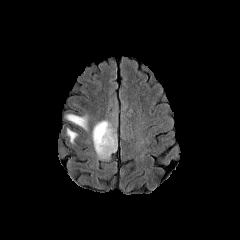
FLAIR magnetic resonance.
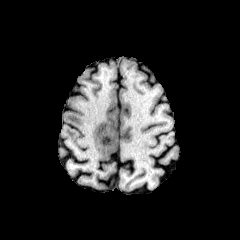
T1-weighted MR.
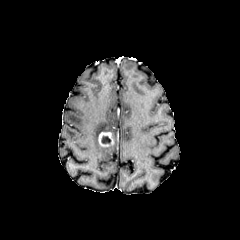
Same slice, post-contrast T1-weighted MR image.
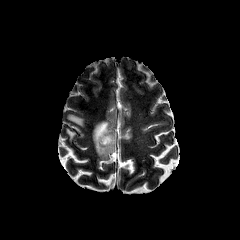
T2-weighted MRI of the same slice.
The non-enhancing tumor core lies within (left=101, top=135, right=111, bottom=144). The enhancing tumor is located at (left=98, top=132, right=113, bottom=147). 3 edema regions are located at (left=67, top=128, right=77, bottom=143), (left=92, top=120, right=116, bottom=158), (left=67, top=114, right=86, bottom=128).